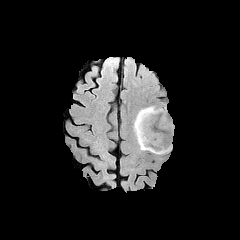
FLAIR MR image.
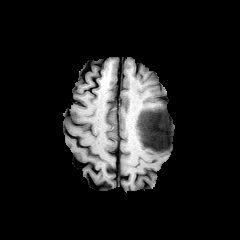
Same slice, T1-weighted MR image.
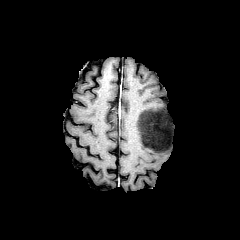
Post-contrast T1-weighted MR.
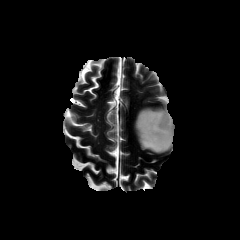
T2-weighted MR of the same slice.
Brain
Non-enhancing tumor core — 137:109:169:151.
Edema — 134:120:171:153.